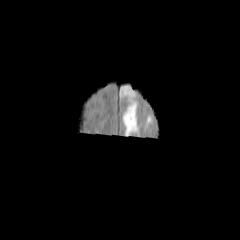
FLAIR magnetic resonance.
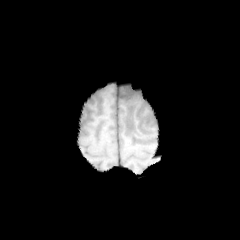
T1-weighted magnetic resonance of the same slice.
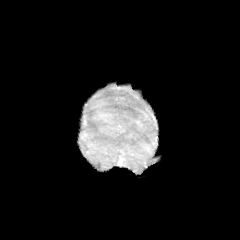
Post-contrast T1-weighted magnetic resonance.
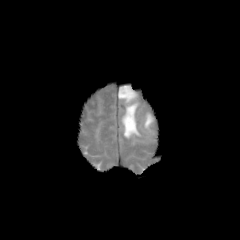
T2-weighted MR image of the same slice.
Head
edema: [118,84,137,102], [121,102,141,138], [144,114,154,127]